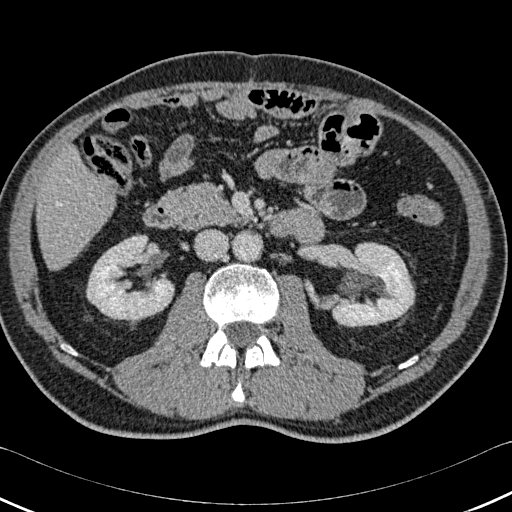

512x512 px. CT scan slice.
Liver at [x1=36, y1=148, x2=115, y2=265].
Kidney at [x1=87, y1=236, x2=173, y2=319], [x1=333, y1=243, x2=413, y2=325].
Bone at [x1=399, y1=356, x2=417, y2=368], [x1=232, y1=380, x2=244, y2=402], [x1=245, y1=335, x2=279, y2=368], [x1=200, y1=264, x2=278, y2=368], [x1=61, y1=345, x2=76, y2=354].